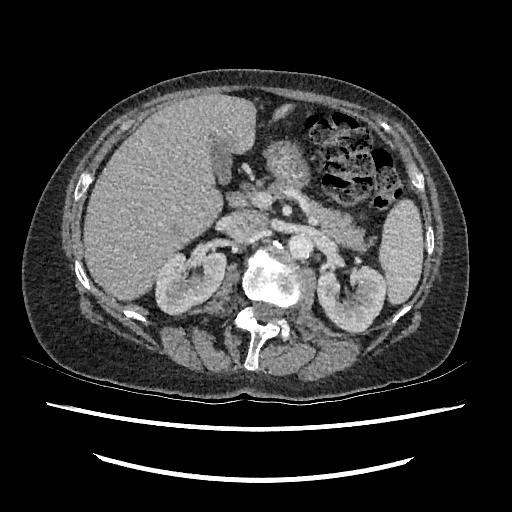
512x512, CT slice

2 kidney regions are bounded by (x1=317, y1=251, x2=386, y2=331), (x1=156, y1=251, x2=225, y2=314). 2 liver regions appear at (x1=275, y1=105, x2=291, y2=117), (x1=85, y1=95, x2=255, y2=299).